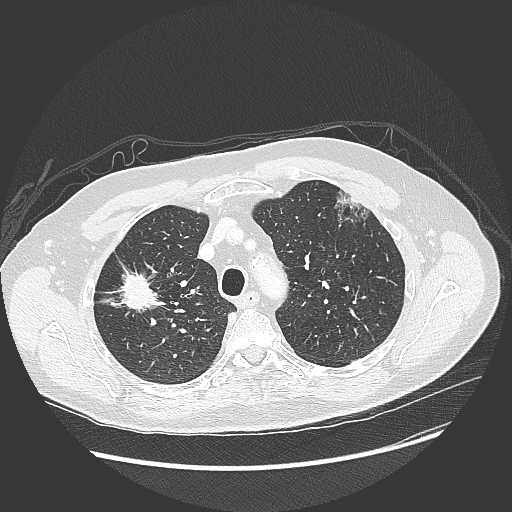

Image size 512x512. Chest. CT slice.

Lung tumor at (x1=92, y1=264, x2=166, y2=313).